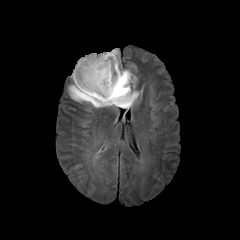
FLAIR MR.
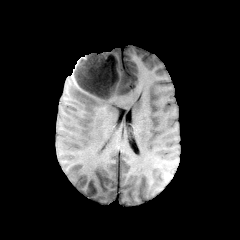
T1-weighted MRI.
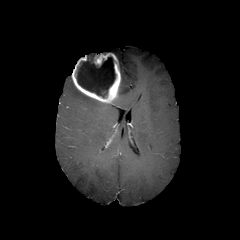
Post-contrast T1-weighted MRI.
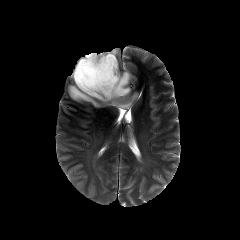
Same slice, T2-weighted MR.
Head | 240x240 px
* non-enhancing tumor core: 75,54,115,97
* enhancing tumor: 71,53,120,104
* edema: 68,60,140,110; 102,48,120,58